CT image | Abdomen | Slice index 310
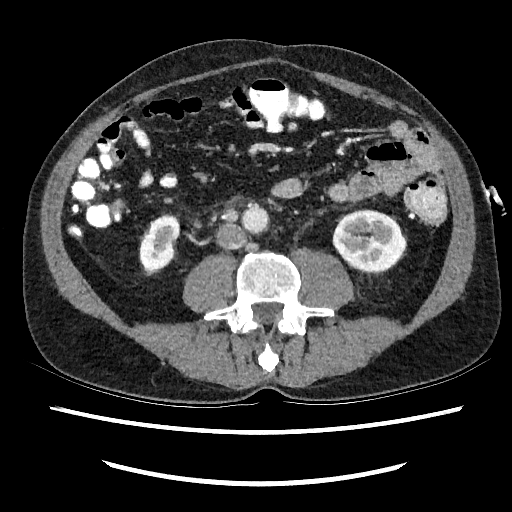

Kidney: bounding box bbox=[333, 211, 405, 270]; bbox=[140, 217, 178, 270].